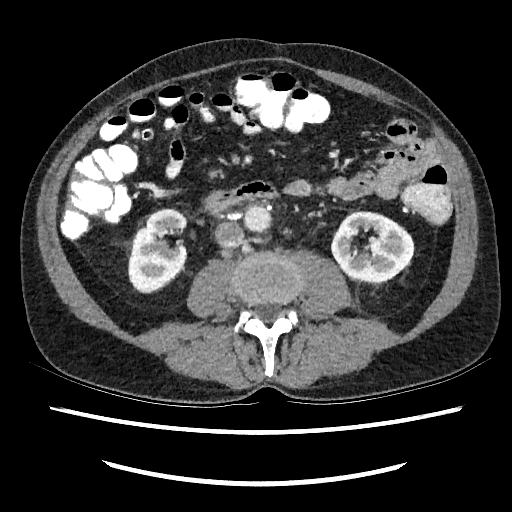

CT slice, Image size 512x512

2 kidney regions are located at 129, 210, 185, 291; 332, 212, 413, 281.